512x512 px; Liver; Computed tomography; Slice index 76
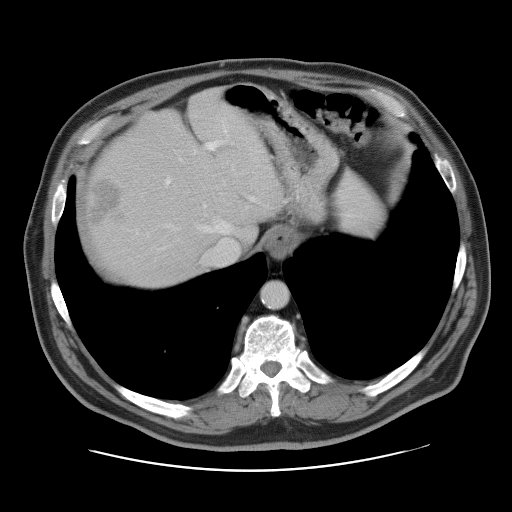

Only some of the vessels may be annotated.
Hepatic vessel at [165, 224, 174, 229], [197, 219, 237, 265], [205, 141, 223, 150], [249, 196, 256, 201], [222, 125, 227, 134], [166, 178, 170, 184].
Liver tumor at [86, 176, 127, 224].